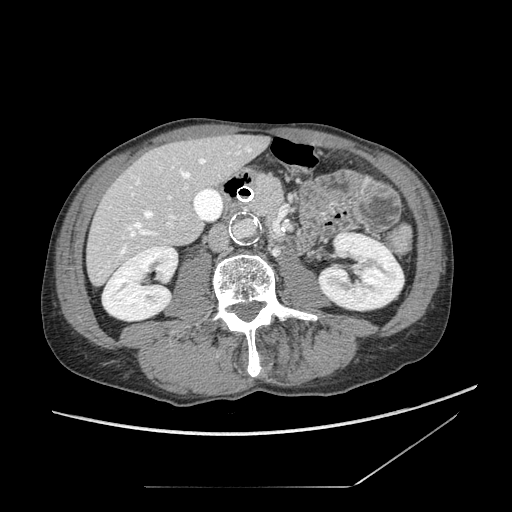 CT image
The pancreas appears at [x1=250, y1=174, x2=283, y2=215].